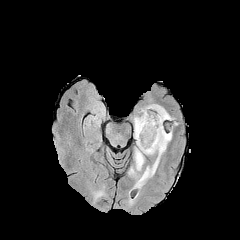
FLAIR MR image.
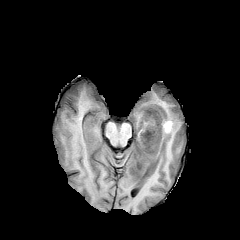
T1-weighted MR image.
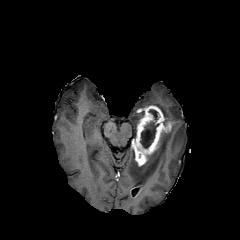
Post-contrast T1-weighted MR image of the same slice.
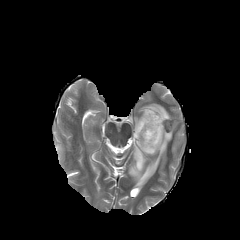
T2-weighted magnetic resonance.
Head.
<segmentation>
  <non-enhancing_tumor_core>region(140, 109, 159, 148)</non-enhancing_tumor_core>
  <edema>region(141, 104, 174, 120); region(133, 116, 139, 137); region(128, 130, 172, 188)</edema>
  <enhancing_tumor>region(131, 106, 171, 166)</enhancing_tumor>
</segmentation>